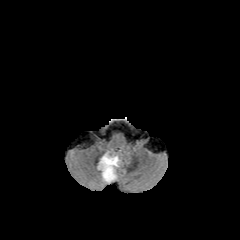
FLAIR magnetic resonance.
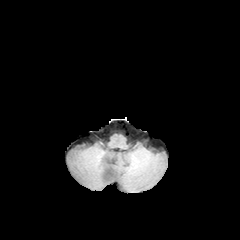
Same slice, T1-weighted MR.
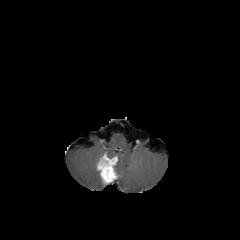
Post-contrast T1-weighted MRI.
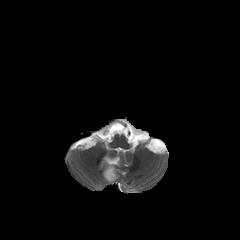
T2-weighted MR image.
Head
2 non-enhancing tumor core regions appear at bbox(98, 155, 109, 175); bbox(103, 173, 115, 183). The enhancing tumor appears at bbox(102, 156, 113, 178).